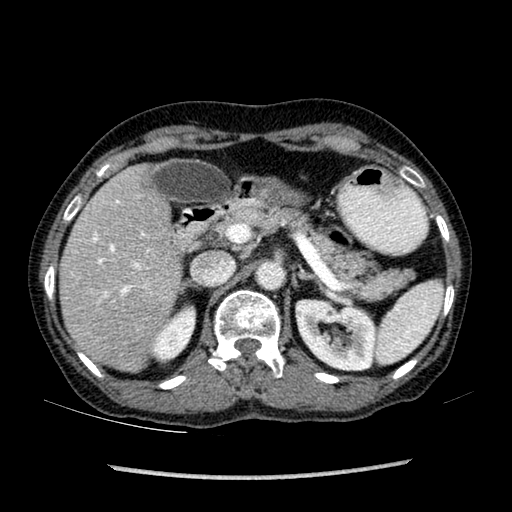 Liver. 512x512. CT.
kidney: left=152, top=309, right=194, bottom=359; left=296, top=301, right=374, bottom=369 | liver: left=60, top=170, right=180, bottom=369